Image size 512x512; Computed tomography 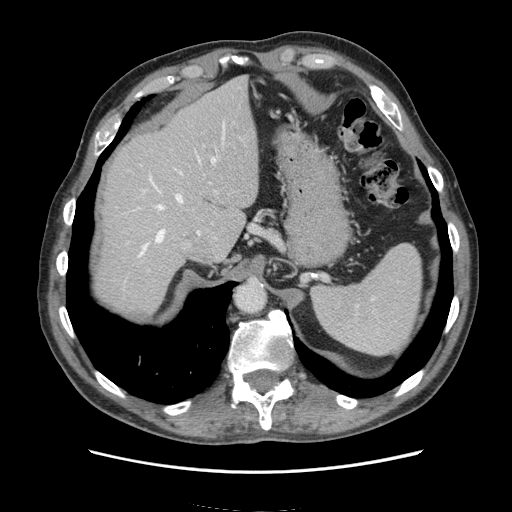 The spleen appears at <bbox>312, 245, 421, 355</bbox>.